Head. Slice 103/155.
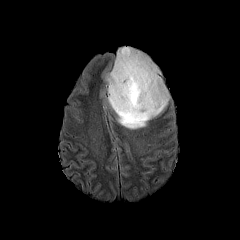
FLAIR MRI.
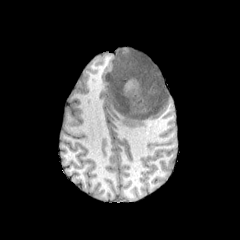
Same slice, T1-weighted MRI.
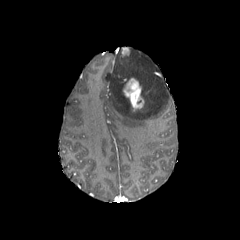
Post-contrast T1-weighted MR.
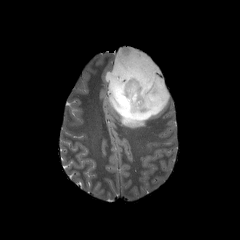
T2-weighted magnetic resonance.
2 enhancing tumor regions are located at 122,76,145,111; 121,46,131,57. The non-enhancing tumor core appears at 137,75,144,91. The edema lies within 108,52,170,130.